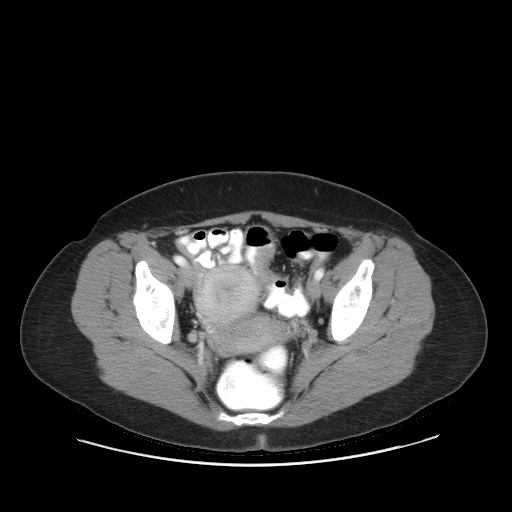 Image size 512x512; CT image
colon_tumor:
  - box(254, 245, 275, 283)
  - box(285, 280, 298, 294)